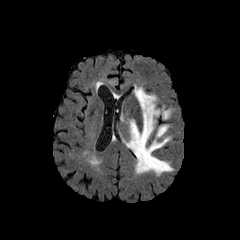
FLAIR MR image.
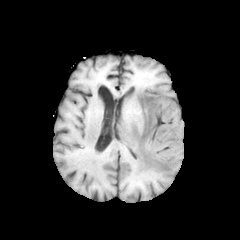
Same slice, T1-weighted magnetic resonance.
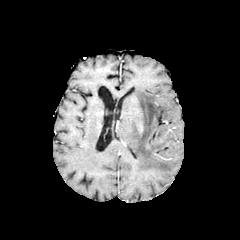
Post-contrast T1-weighted magnetic resonance.
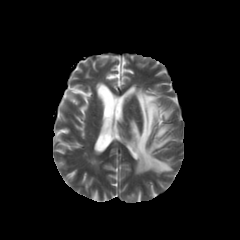
Same slice, T2-weighted MR image.
240x240
The edema appears at <box>120,85,174,175</box>.